CT image | Slice index 36 | Abdomen | Field of view 321x321 mm
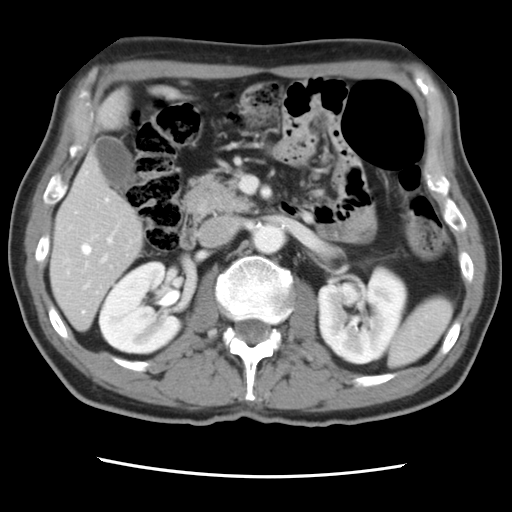
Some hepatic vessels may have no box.
hepatic_vessel:
  - x1=83, y1=244, x2=91, y2=253
  - x1=82, y1=311, x2=84, y2=312
  - x1=108, y1=236, x2=112, y2=242
  - x1=67, y1=271, x2=69, y2=273
  - x1=106, y1=199, x2=108, y2=200
  - x1=102, y1=256, x2=107, y2=261
  - x1=65, y1=260, x2=68, y2=261